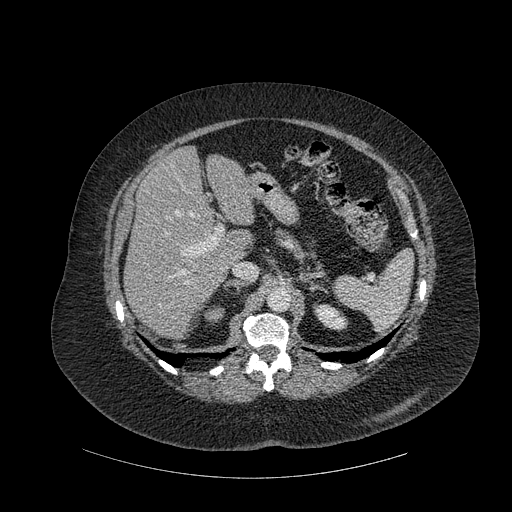

CT scan slice; 512x512
bone: <box>243,313,291,390</box>, <box>367,348,383,361</box>, <box>210,366,223,375</box>, <box>116,301,123,321</box>, <box>159,360,176,373</box>, <box>321,362,341,369</box>, <box>419,280,426,300</box> | kidney: <box>316,305,344,328</box> | liver: <box>123,145,249,339</box>, <box>207,155,254,225</box> | lung: <box>202,352,227,357</box>, <box>146,342,190,366</box>, <box>317,332,394,362</box>